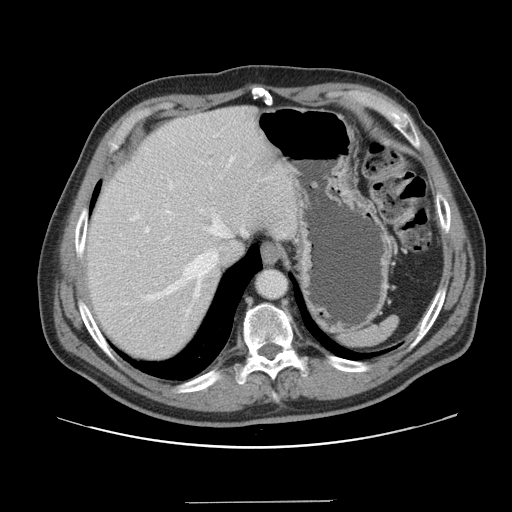
Computed tomography.
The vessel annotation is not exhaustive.
6 hepatic vessel regions are bounded by l=242, t=229, r=243, b=231; l=145, t=227, r=148, b=231; l=208, t=217, r=227, b=236; l=166, t=210, r=170, b=212; l=130, t=214, r=138, b=219; l=147, t=252, r=216, b=298.